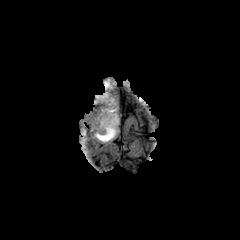
FLAIR magnetic resonance.
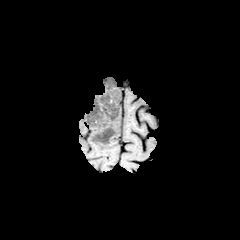
T1-weighted MR image of the same slice.
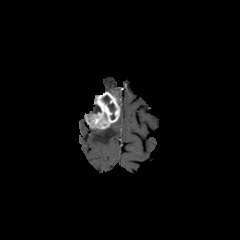
Post-contrast T1-weighted MR.
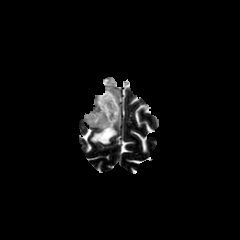
T2-weighted MRI of the same slice.
240x240 px | Head
Edema: bounding box l=92, t=125, r=117, b=143.
Enhancing tumor: bounding box l=84, t=92, r=119, b=129.
Non-enhancing tumor core: bounding box l=91, t=105, r=100, b=112.